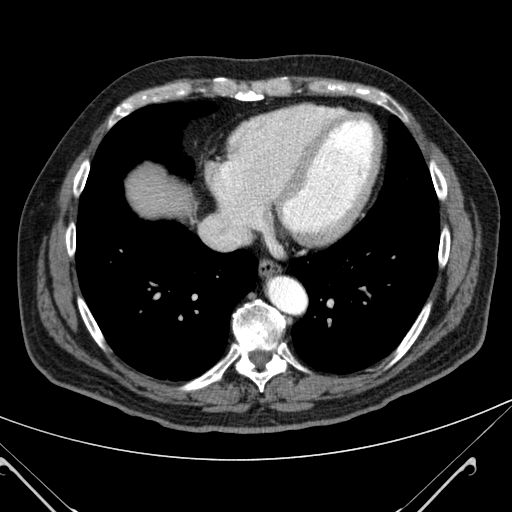 Abdomen | CT slice
- liver: left=127, top=165, right=194, bottom=216